Image size 512x512, Computed tomography
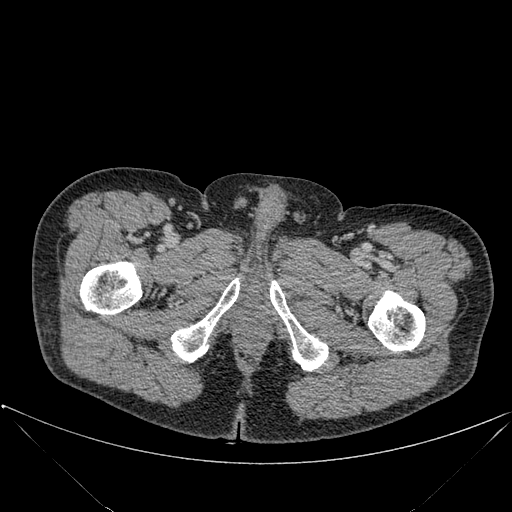

Bone: bounding box box(270, 280, 328, 370); box(171, 278, 239, 362); box(368, 290, 425, 351); box(80, 262, 141, 314).